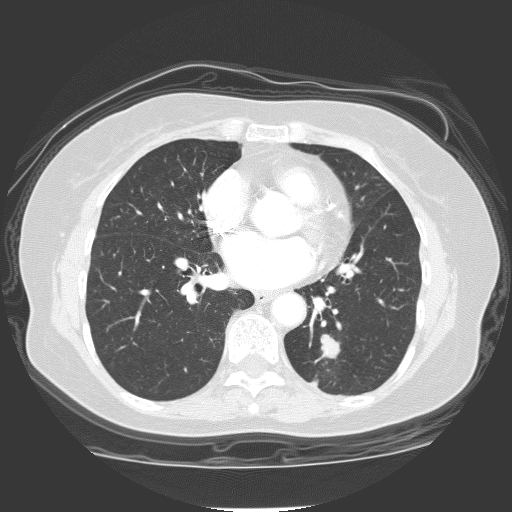

Thorax; 512x512; CT
Lung tumor: 321, 334, 339, 358.